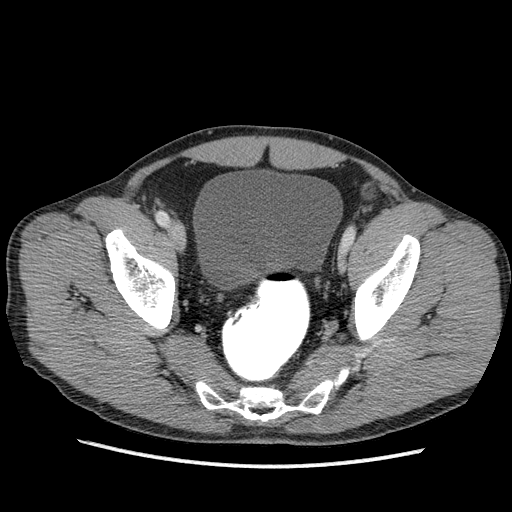
CT image
The urinary bladder is located at [193, 169, 342, 290].